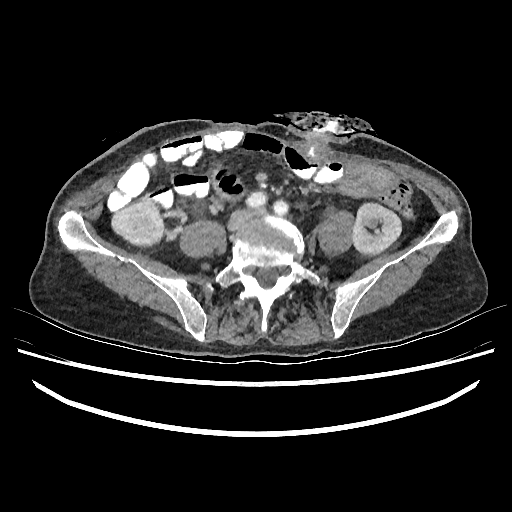

CT slice
2 kidney regions are bounded by box(112, 195, 163, 244); box(353, 203, 401, 253).